Head
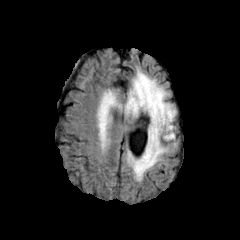
FLAIR MRI.
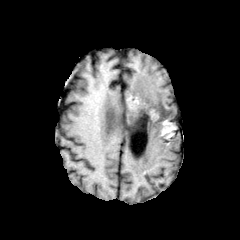
T1-weighted MR.
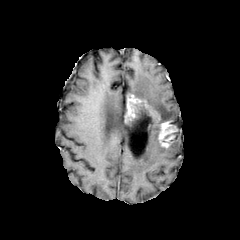
Same slice, post-contrast T1-weighted MRI.
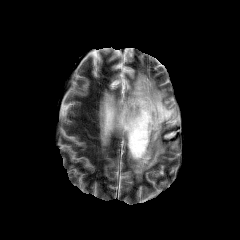
T2-weighted magnetic resonance of the same slice.
Edema at (x1=98, y1=70, x2=176, y2=180).
Enhancing tumor at (x1=125, y1=94, x2=143, y2=119), (x1=158, y1=121, x2=172, y2=138).
Non-enhancing tumor core at (x1=162, y1=129, x2=173, y2=138), (x1=133, y1=98, x2=168, y2=131).